FLAIR MR.
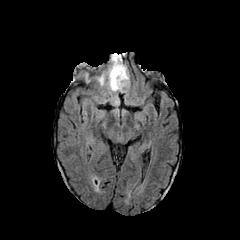
T1-weighted magnetic resonance.
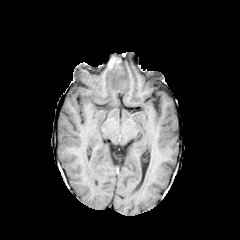
Post-contrast T1-weighted magnetic resonance.
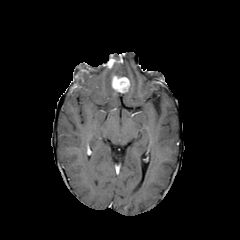
T2-weighted MR image.
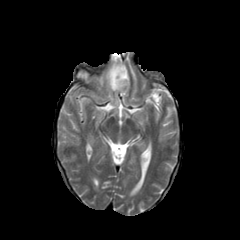
Head
- edema: box=[76, 64, 91, 82]; box=[114, 63, 129, 79]; box=[94, 69, 119, 105]
- enhancing tumor: box=[111, 74, 129, 92]; box=[107, 54, 122, 67]
- non-enhancing tumor core: box=[105, 62, 117, 84]